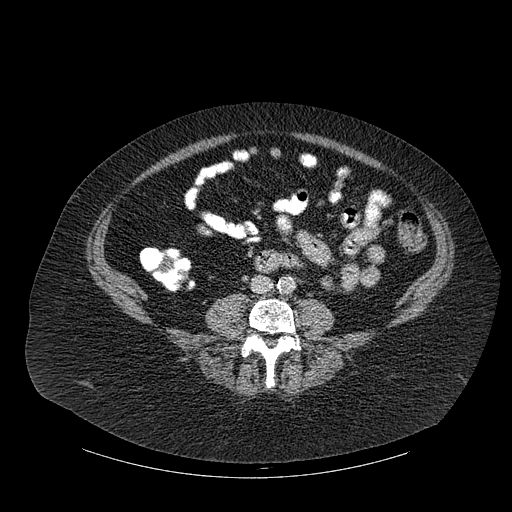

CT scan slice
bone: l=242, t=299, r=300, b=387